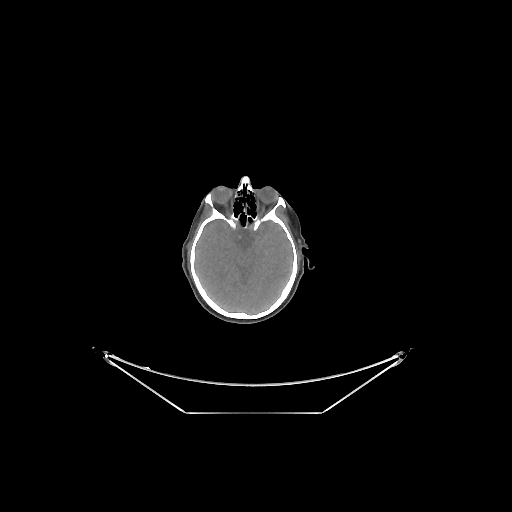 Computed tomography; Head

Brain — 194 218 293 314.